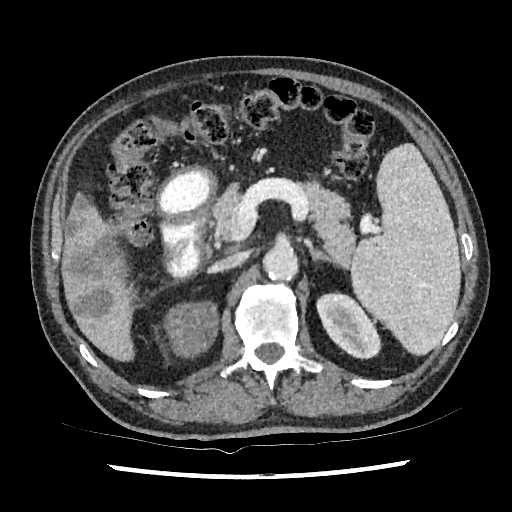
CT slice.
{"kidney": ["[317,294,379,358]"], "hepatic_lesion": ["[64,214,117,279]", "[73,195,88,211]", "[72,283,114,322]"], "liver": ["[69,206,111,244]", "[63,236,133,359]"]}